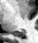 MRI slice; Hippocampus

<segmentation>
  <posterior_hippocampus>x1=14 y1=30 x2=24 y2=37</posterior_hippocampus>
</segmentation>